FLAIR magnetic resonance.
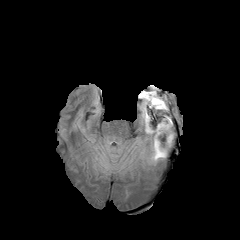
T1-weighted magnetic resonance.
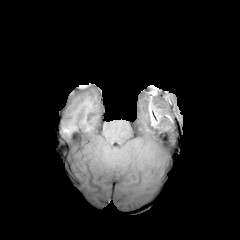
Post-contrast T1-weighted MR.
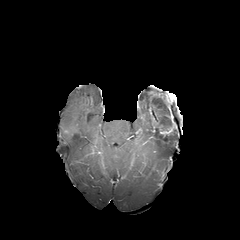
T2-weighted MR image.
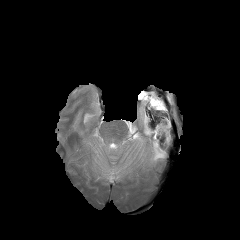
Head
non-enhancing tumor core: (149,93,162,103) | edema: (94,90,173,173)